CT slice.

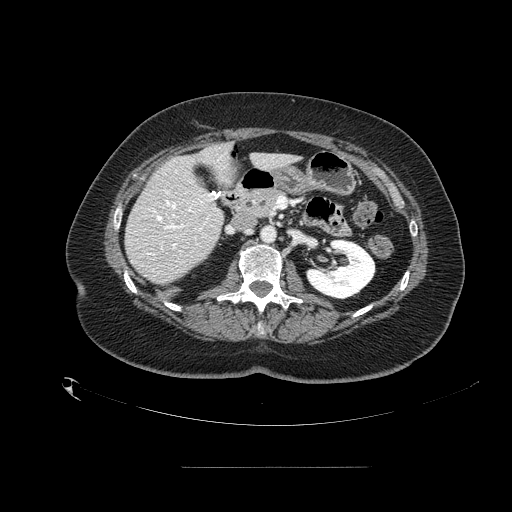

Pancreas: (x1=234, y1=188, x2=284, y2=219).